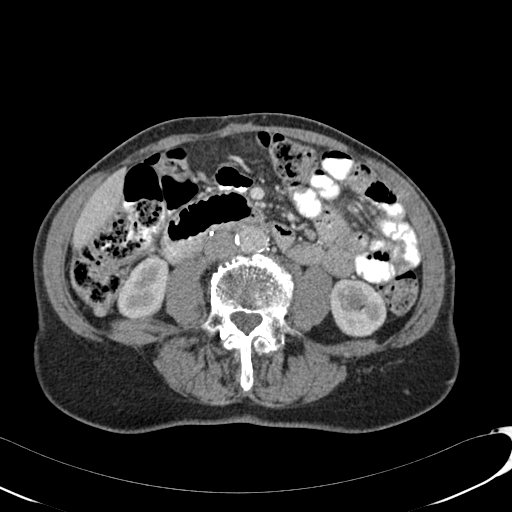
CT slice.

kidney:
  - <box>118,256,167,318</box>
  - <box>329,280,385,335</box>
liver:
  - <box>74,168,125,246</box>